FLAIR magnetic resonance.
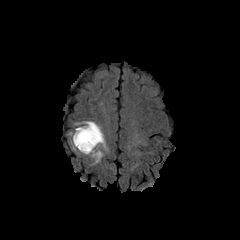
T1-weighted magnetic resonance.
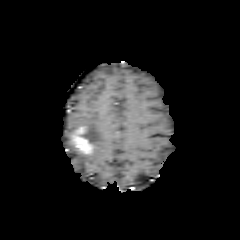
Post-contrast T1-weighted MR.
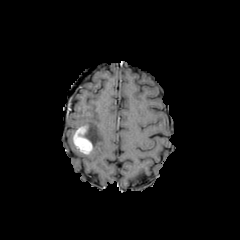
T2-weighted magnetic resonance.
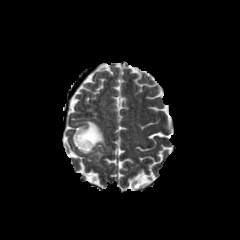
240x240. Brain.
The non-enhancing tumor core lies within (83, 126, 96, 144). The enhancing tumor lies within (73, 125, 92, 154). The edema lies within (82, 121, 105, 162).